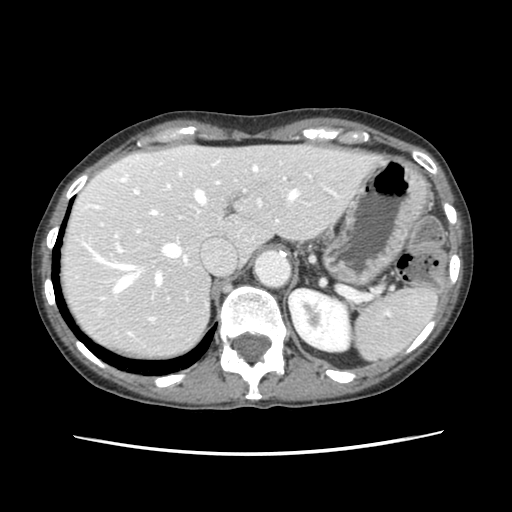
CT slice
Segmented structures:
* spleen: [x1=355, y1=289, x2=435, y2=359]